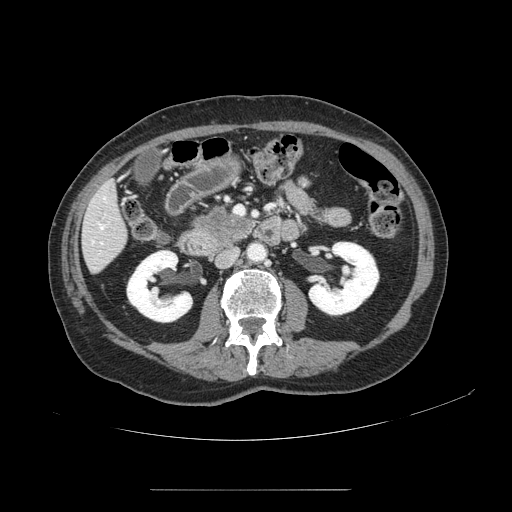
CT | Abdomen
Pancreatic tumor: bbox=[200, 214, 248, 242].
Pancreas: bbox=[193, 206, 250, 250].